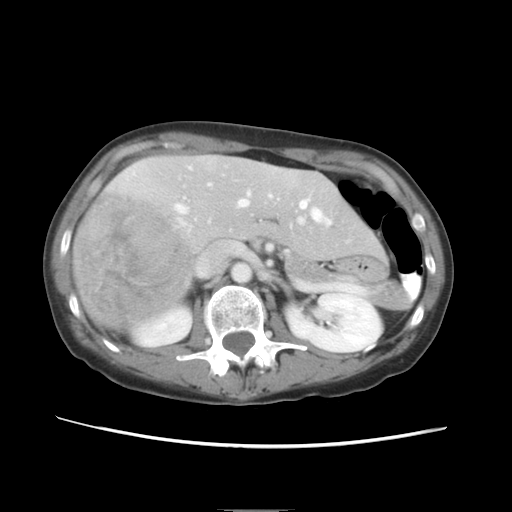

Abdomen. CT scan slice. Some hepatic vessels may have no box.
Hepatic vessel = x1=175, y1=204, x2=187, y2=212; x1=239, y1=199, x2=247, y2=206; x1=247, y1=191, x2=250, y2=195; x1=269, y1=194, x2=271, y2=196; x1=300, y1=199, x2=307, y2=207; x1=189, y1=166, x2=191, y2=168; x1=298, y1=217, x2=304, y2=222; x1=311, y1=208, x2=331, y2=224; x1=180, y1=219, x2=185, y2=224; x1=208, y1=183, x2=210, y2=184.
Liver tumor = x1=72, y1=191, x2=196, y2=329.